Slice 57/155. Brain.
FLAIR MR.
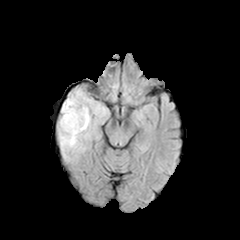
T1-weighted magnetic resonance.
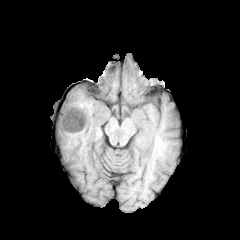
Post-contrast T1-weighted MR image.
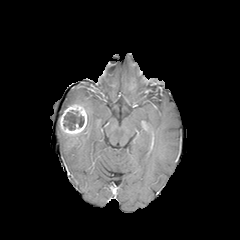
T2-weighted MRI.
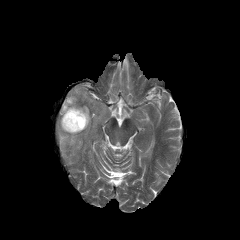
<segmentation>
  <edema>61:88:108:117, 57:105:91:160</edema>
  <enhancing_tumor>60:104:86:134</enhancing_tumor>
  <non-enhancing_tumor_core>63:110:84:130</non-enhancing_tumor_core>
</segmentation>